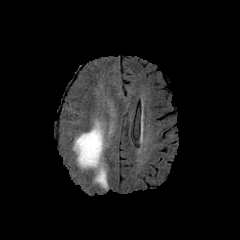
FLAIR MR.
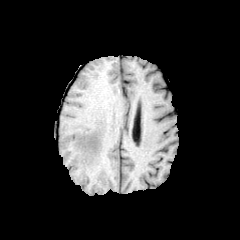
T1-weighted magnetic resonance of the same slice.
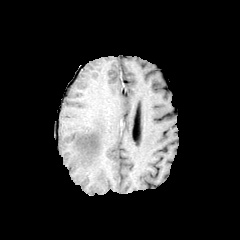
Post-contrast T1-weighted magnetic resonance of the same slice.
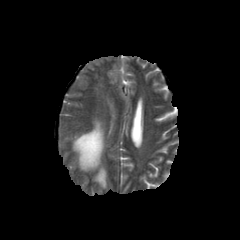
Same slice, T2-weighted magnetic resonance.
Image size 240x240. Brain.
Edema: bounding box 73 119 108 188.